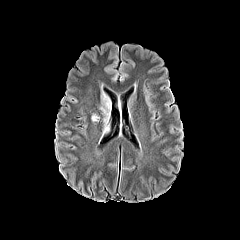
FLAIR MR.
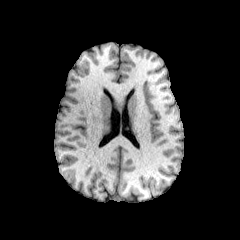
T1-weighted MR.
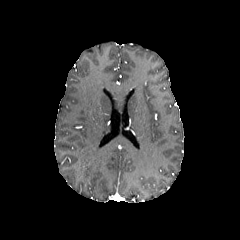
Same slice, post-contrast T1-weighted MR image.
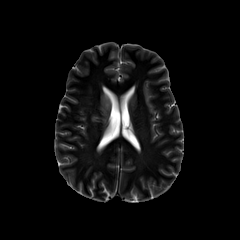
Same slice, T2-weighted magnetic resonance.
Brain
{
  "edema": [
    "(100,85,111,133)",
    "(91,113,100,122)"
  ]
}